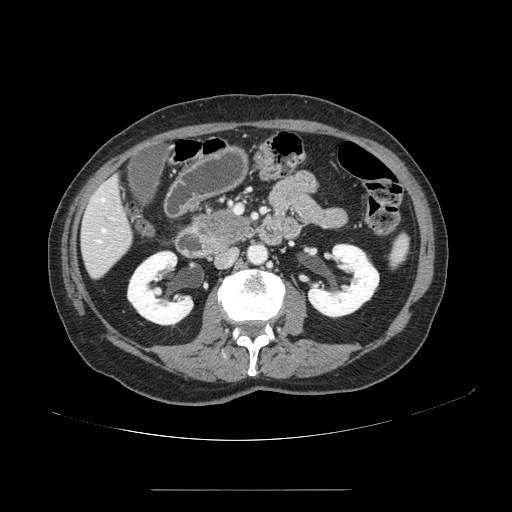

CT

pancreas: 197,207,250,247 | pancreatic tumor: 202,210,243,241